CT, Slice 453/836 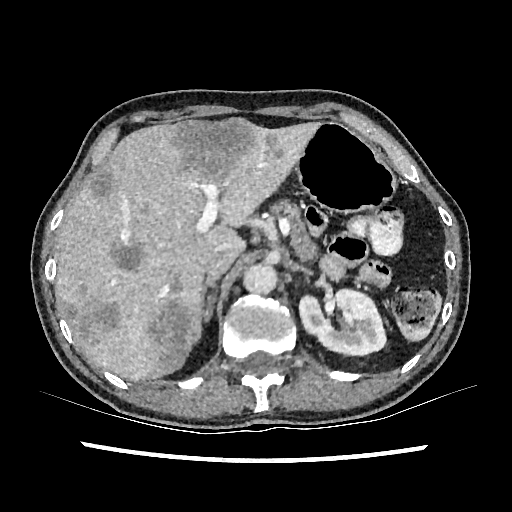

Annotated regions:
* hepatic lesion: <bbox>264, 134, 285, 160</bbox>, <bbox>59, 300, 119, 346</bbox>, <bbox>167, 118, 256, 181</bbox>, <bbox>109, 238, 145, 272</bbox>, <bbox>90, 171, 113, 196</bbox>, <bbox>146, 278, 199, 371</bbox>
* liver: <bbox>58, 123, 320, 379</bbox>
* kidney: <bbox>299, 290, 385, 358</bbox>